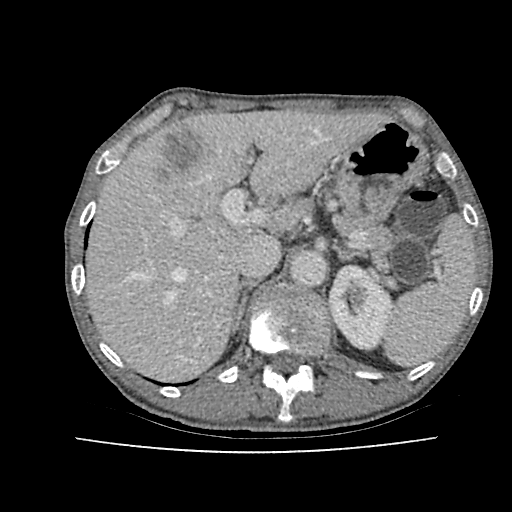
Abdomen; CT image
{"focal_liver_lesion": ["(x1=156, y1=128, x2=205, y2=184)"], "kidney": ["(x1=330, y1=269, x2=391, y2=347)"], "liver": ["(x1=89, y1=111, x2=378, y2=379)"]}